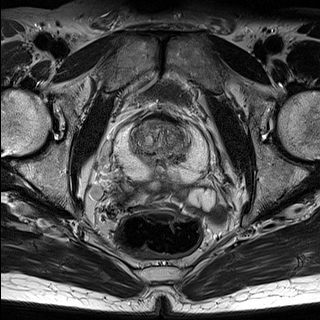
T2-weighted MRI.
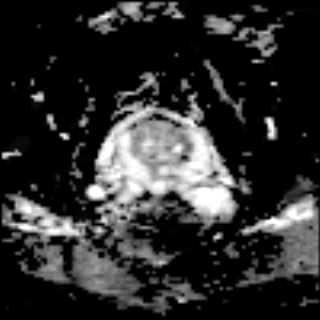
Same slice, ADC MR.
Prostate.
Prostate peripheral zone: bounding box bbox(116, 122, 206, 182).
Prostate transition zone: bounding box bbox(128, 121, 187, 166).